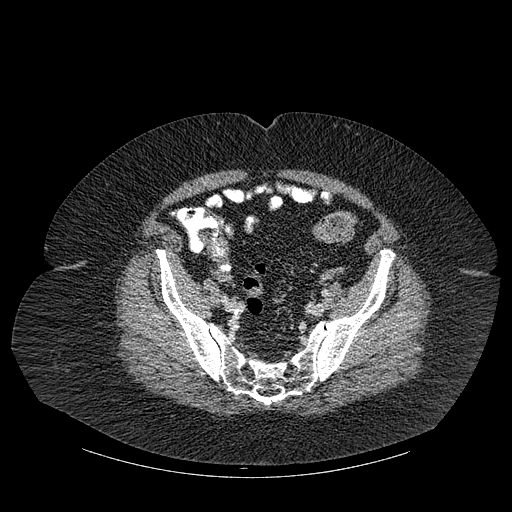

CT slice
Bone = left=224, top=190, right=241, bottom=201; left=156, top=249, right=394, bottom=404.